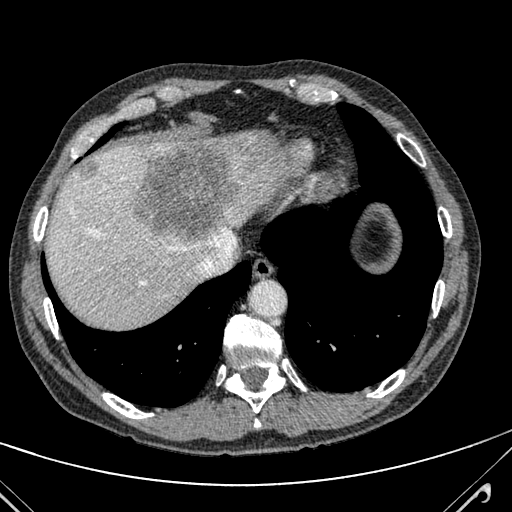
CT slice. 512x512. Liver: bounding box x1=215 y1=129 x2=285 y2=227, x1=46 y1=142 x2=208 y2=326, x1=233 y1=249 x2=240 y2=260.
Liver lesion: bounding box x1=133 y1=139 x2=242 y2=241, x1=77 y1=159 x2=95 y2=177.